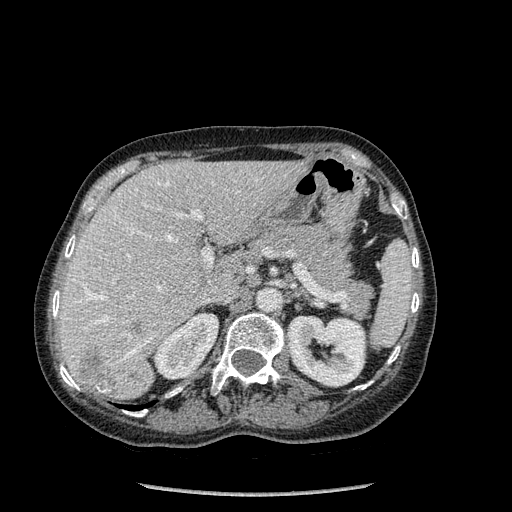 CT image; Image size 512x512

Focal liver lesion = [79,348,116,393], [128,324,139,333], [128,374,142,381].
Bone = [410,293,419,312], [387,346,400,363], [65,235,75,258], [123,409,147,417], [60,364,79,390], [211,312,284,394], [392,199,407,218], [165,387,182,397], [52,290,61,318], [353,381,372,389], [83,205,93,213], [410,247,419,267].
Liver = [60,160,307,399].
Kidney = [288,316,364,385], [155,313,218,378].